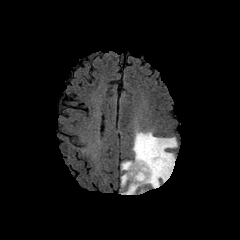
FLAIR MR.
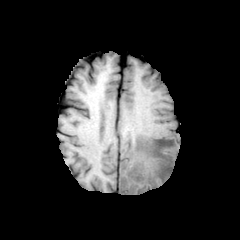
T1-weighted MR of the same slice.
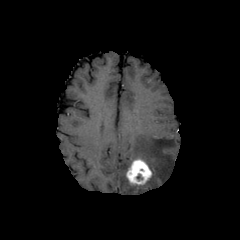
Post-contrast T1-weighted MR image.
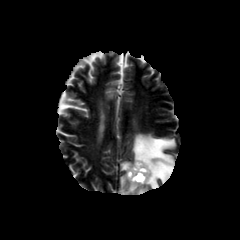
Same slice, T2-weighted MR.
Head
Annotated regions:
* edema: 121, 160, 131, 170; 120, 132, 176, 194
* enhancing tumor: 125, 157, 152, 188